Image size 240x240
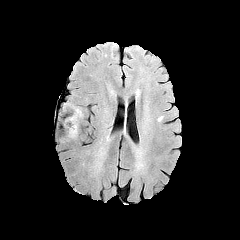
FLAIR MR image.
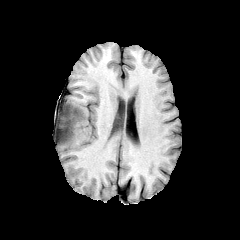
Same slice, T1-weighted MR image.
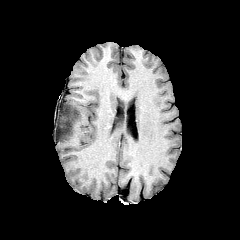
Post-contrast T1-weighted MR image.
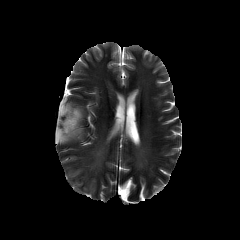
T2-weighted MR.
Annotated regions:
- edema: (left=58, top=103, right=82, bottom=138)
- non-enhancing tumor core: (left=58, top=118, right=77, bottom=139)